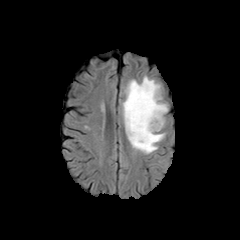
FLAIR MRI.
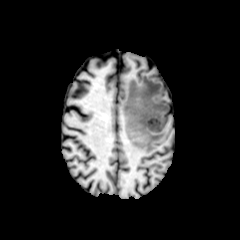
Same slice, T1-weighted MR.
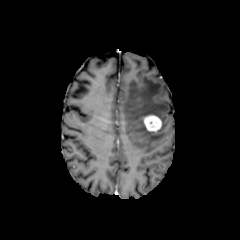
Post-contrast T1-weighted MRI.
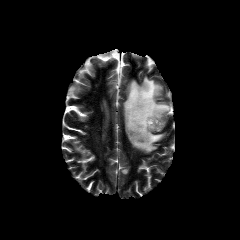
T2-weighted MR.
Brain.
Edema: 122, 76, 168, 153.
Enhancing tumor: 142, 115, 162, 131.